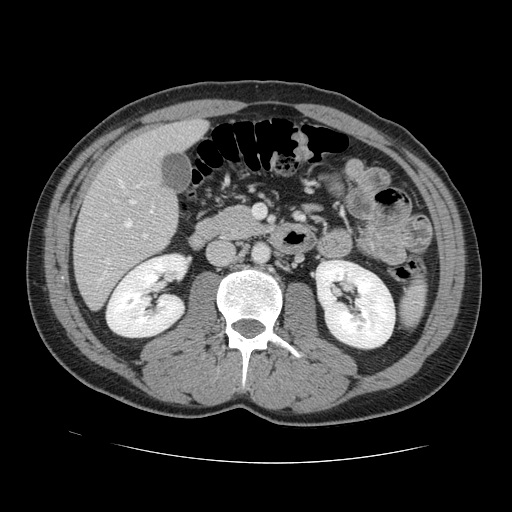
CT slice
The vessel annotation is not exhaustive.
Hepatic vessel — [124,192,126,193], [150,203,153,212], [113,200,116,202], [97,259,109,283], [142,234,146,237], [129,200,134,203], [104,214,106,216], [124,220,131,226], [136,181,144,187], [118,179,123,187], [159,152,162,154].